FLAIR magnetic resonance.
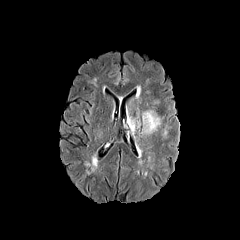
T1-weighted MR.
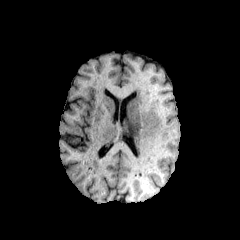
Post-contrast T1-weighted magnetic resonance.
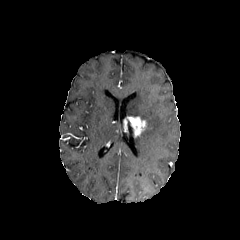
T2-weighted MR.
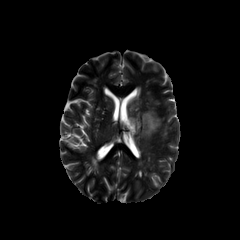
The edema appears at 142:112:159:135. The enhancing tumor lies within 124:116:147:136. The non-enhancing tumor core lies within 126:121:136:134.